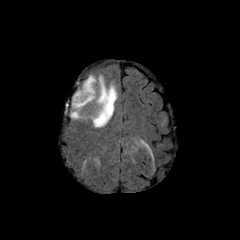
FLAIR MR image.
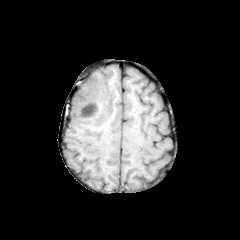
T1-weighted MR image of the same slice.
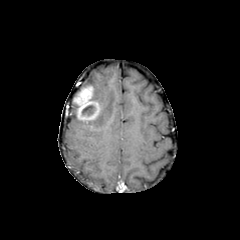
Post-contrast T1-weighted MRI.
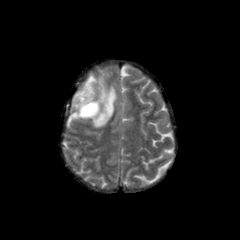
T2-weighted MRI.
240x240. Head.
Edema: {"x1": 80, "y1": 75, "x2": 117, "y2": 128}, {"x1": 71, "y1": 102, "x2": 82, "y2": 120}.
Enhancing tumor: {"x1": 73, "y1": 85, "x2": 99, "y2": 119}.
Non-enhancing tumor core: {"x1": 81, "y1": 105, "x2": 95, "y2": 115}.